Brain
FLAIR MR image.
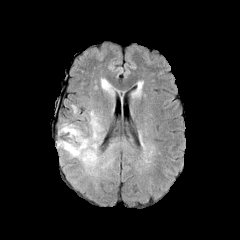
T1-weighted MR.
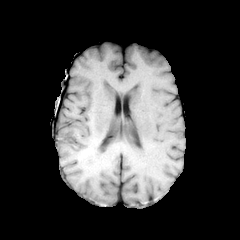
Post-contrast T1-weighted MRI.
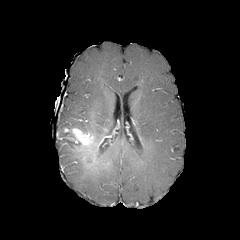
T2-weighted MR.
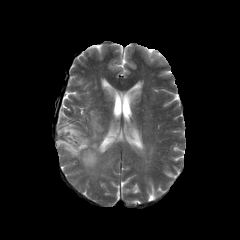
{
  "non-enhancing_tumor_core": [
    "<box>58,122,80,150</box>",
    "<box>77,137,101,168</box>"
  ],
  "edema": [
    "<box>131,89,140,96</box>",
    "<box>57,142,113,175</box>",
    "<box>66,105,104,141</box>",
    "<box>100,78,119,99</box>"
  ],
  "enhancing_tumor": [
    "<box>63,127,93,149</box>"
  ]
}